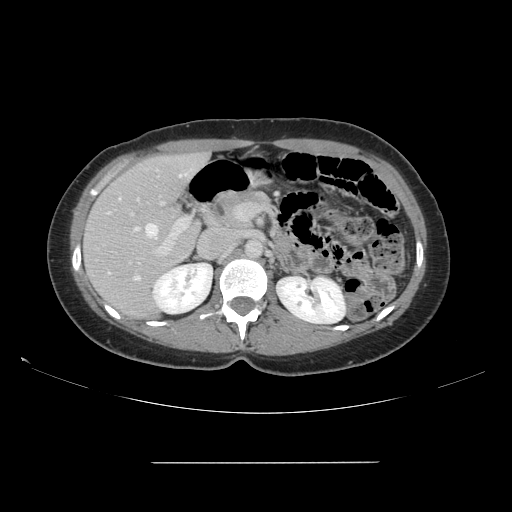 512x512 px, Abdomen, Computed tomography
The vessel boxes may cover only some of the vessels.
Segmented structures:
• hepatic vessel: 133:227:138:231, 133:275:140:280, 145:223:157:238, 155:219:187:255, 179:169:194:176, 137:198:138:200, 160:201:164:204, 108:272:109:273, 159:196:160:197, 106:211:110:213, 119:197:120:199, 156:169:157:171, 129:262:130:263, 130:213:132:214